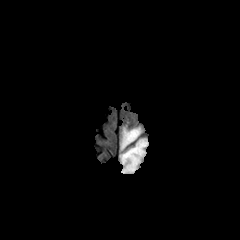
FLAIR magnetic resonance.
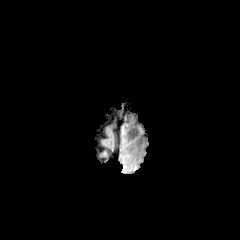
T1-weighted MR image.
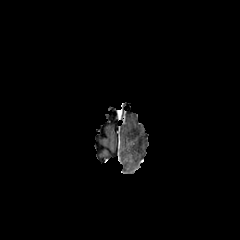
Post-contrast T1-weighted magnetic resonance.
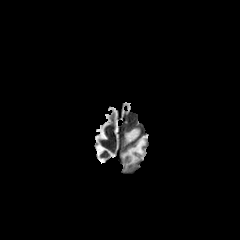
T2-weighted MRI of the same slice.
240x240 px
2 edema regions appear at {"x1": 120, "y1": 139, "x2": 148, "y2": 173}, {"x1": 121, "y1": 129, "x2": 140, "y2": 149}.